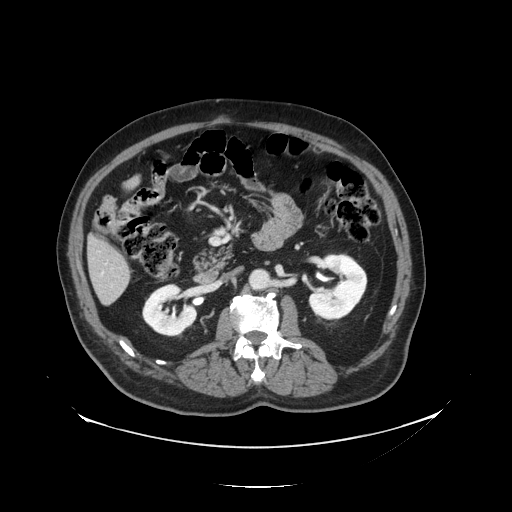 Liver | CT image

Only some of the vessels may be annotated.
{"hepatic_vessel": ["bbox=[102, 272, 104, 274]"]}